FLAIR magnetic resonance.
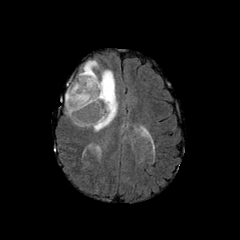
T1-weighted MRI.
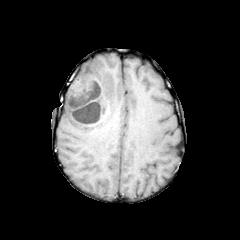
Post-contrast T1-weighted MR.
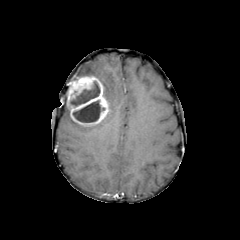
T2-weighted MRI.
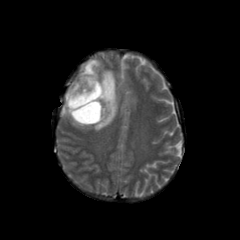
Brain
2 non-enhancing tumor core regions are located at l=69, t=81, r=100, b=107; l=72, t=100, r=105, b=122. The edema appears at l=72, t=60, r=118, b=131. The enhancing tumor is located at l=66, t=76, r=108, b=125.